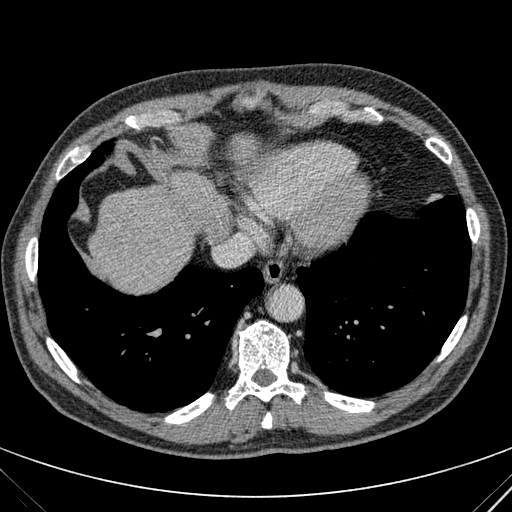
CT slice. Abdomen. Liver = [x1=90, y1=172, x2=229, y2=291], [x1=231, y1=134, x2=256, y2=163].